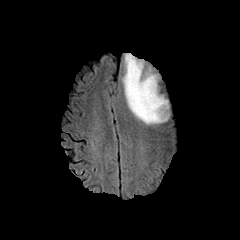
FLAIR MR image.
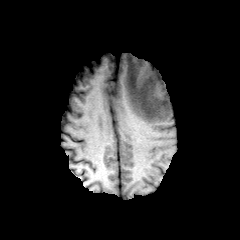
Same slice, T1-weighted MRI.
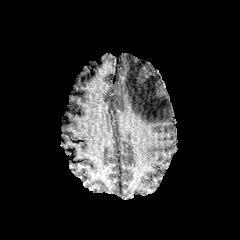
Post-contrast T1-weighted MR.
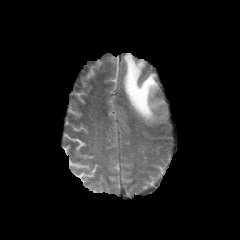
Same slice, T2-weighted MR.
Image size 240x240. Head.
Edema at 122, 53, 168, 125.